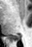
MRI slice

{
  "posterior_hippocampus": [
    "10:37:19:40"
  ]
}